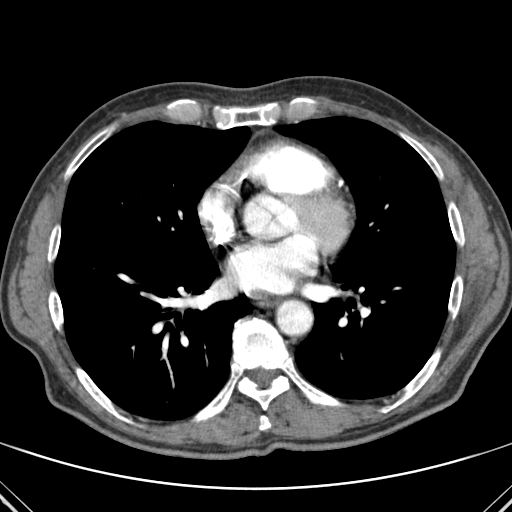

Thorax. Computed tomography. Image size 512x512.
{
  "bone": [
    "bbox=[49, 291, 63, 329]",
    "bbox=[448, 202, 464, 245]",
    "bbox=[259, 416, 270, 429]",
    "bbox=[65, 126, 113, 177]",
    "bbox=[76, 368, 131, 422]",
    "bbox=[194, 318, 341, 421]",
    "bbox=[391, 350, 440, 408]",
    "bbox=[48, 225, 60, 261]",
    "bbox=[214, 103, 278, 128]",
    "bbox=[291, 98, 313, 103]",
    "bbox=[168, 99, 194, 107]",
    "bbox=[401, 133, 443, 179]",
    "bbox=[448, 276, 462, 318]"
  ],
  "lung": [
    "bbox=[274, 116, 455, 398]",
    "bbox=[54, 121, 250, 419]"
  ]
}